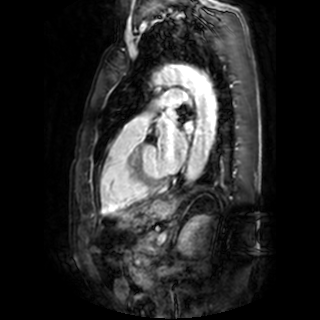
Magnetic resonance; Heart

left_atrium:
  - box=[184, 122, 193, 131]
  - box=[156, 118, 187, 172]
  - box=[167, 109, 177, 119]